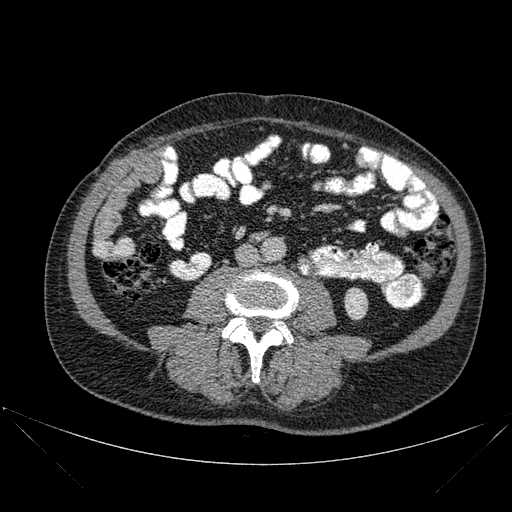
CT, Abdomen
kidney: (345,288,367,319) | bone: (222,270,298,382)